Field of view 240x240 mm | Head
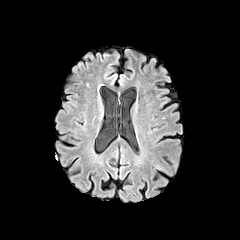
FLAIR MRI.
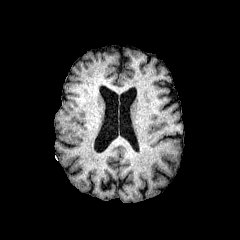
T1-weighted MR image.
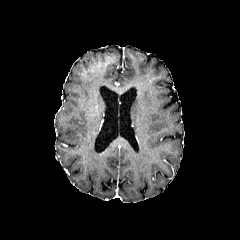
Post-contrast T1-weighted MR.
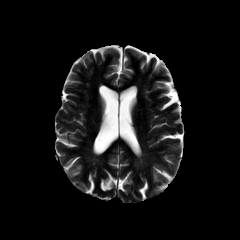
T2-weighted MR image.
edema:
  - <box>150,159,166,172</box>